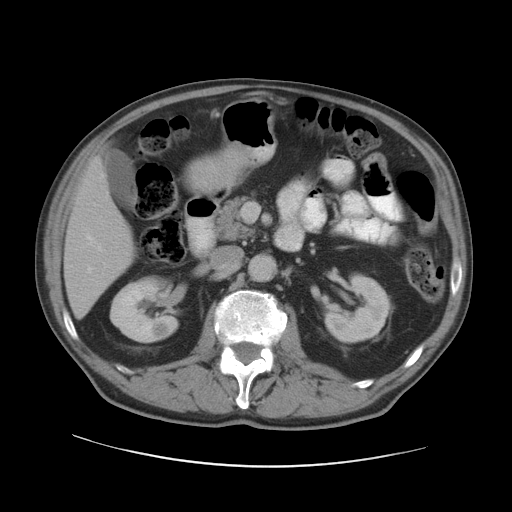
CT; 512x512; Abdomen
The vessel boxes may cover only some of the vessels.
Hepatic vessel: bounding box (x1=85, y1=233, x2=93, y2=244), (x1=87, y1=265, x2=91, y2=271), (x1=69, y1=231, x2=70, y2=233), (x1=98, y1=244, x2=101, y2=250), (x1=99, y1=174, x2=102, y2=180).
Liver tumor: bounding box (x1=194, y1=155, x2=243, y2=190).